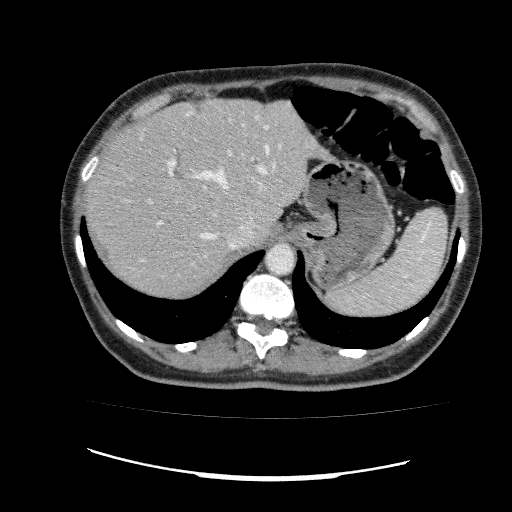

Computed tomography
- liver: [x1=84, y1=97, x2=333, y2=298]